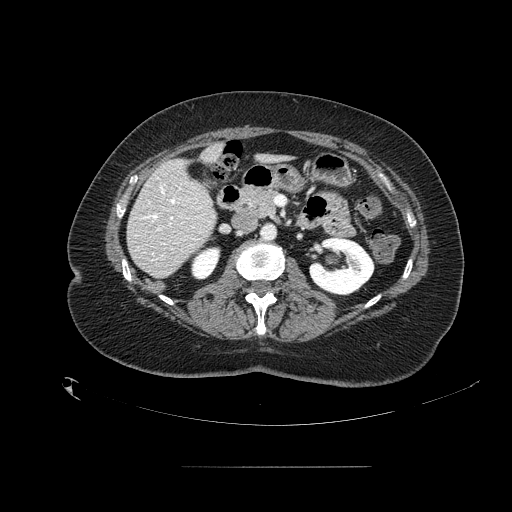

Computed tomography. The pancreas is located at rect(234, 186, 279, 219).